FLAIR MR.
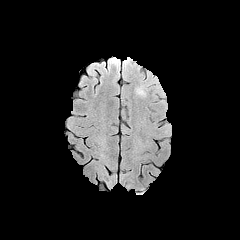
T1-weighted MR image.
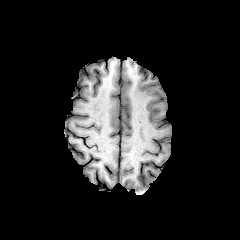
Post-contrast T1-weighted MR.
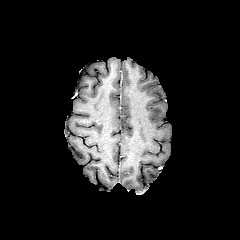
T2-weighted MR image.
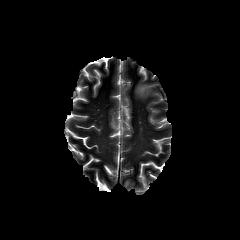
Segmented structures:
- edema: (135, 82, 151, 96)